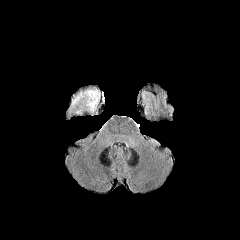
FLAIR MRI.
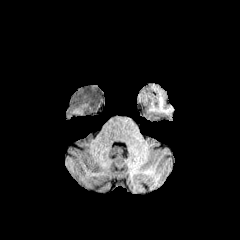
Same slice, T1-weighted MRI.
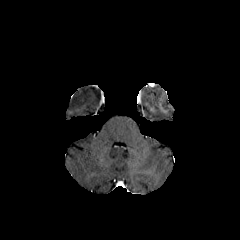
Post-contrast T1-weighted MRI.
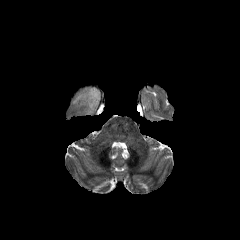
T2-weighted MR image.
Brain
Edema: l=84, t=90, r=99, b=111.